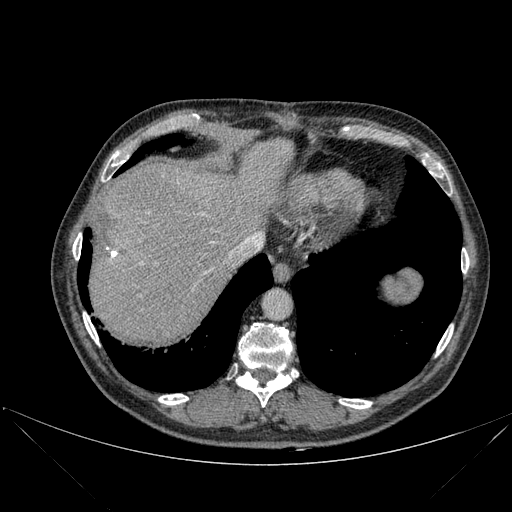
CT scan slice
liver:
  - 89:138:293:343
bone:
  - 339:399:371:408
  - 236:323:293:406
  - 436:326:453:355
  - 83:312:99:345
  - 104:152:125:172
  - 429:171:442:177
  - 158:394:188:404
  - 461:248:469:273
  - 73:233:81:259
lung:
  - 77:228:91:309
  - 98:254:272:391
  - 115:134:191:175
  - 291:156:462:396